FLAIR MR image.
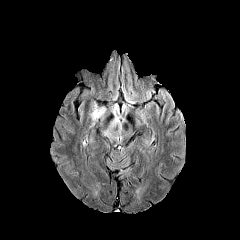
T1-weighted MR image.
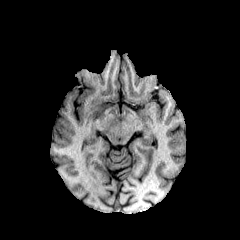
Post-contrast T1-weighted MR image.
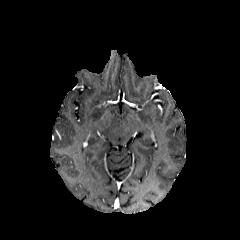
T2-weighted MRI.
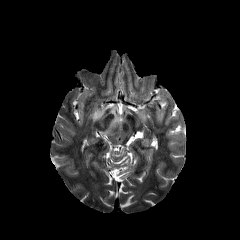
Brain
<segmentation>
  <edema>box=[91, 104, 103, 119]</edema>
</segmentation>